Slice 82 of 168; 512x512; CT 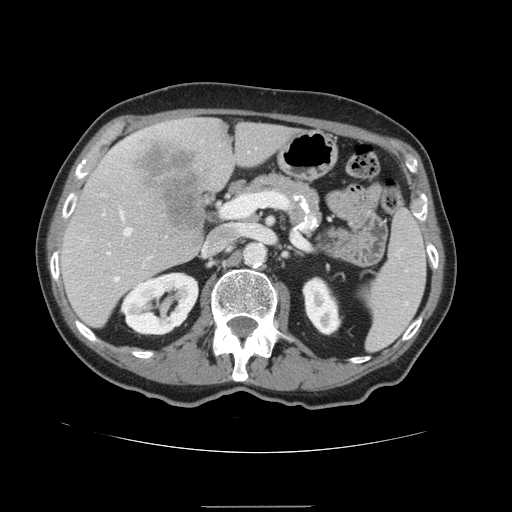 Spleen at l=365, t=210, r=426, b=349.